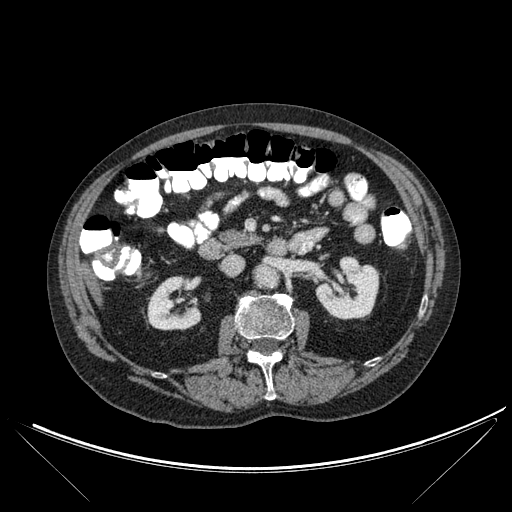 CT

{
  "kidney": [
    "[x1=148, y1=277, x2=200, y2=329]",
    "[x1=316, y1=257, x2=378, y2=318]"
  ],
  "bone": [
    "[x1=235, y1=294, x2=294, y2=339]",
    "[x1=248, y1=351, x2=281, y2=399]"
  ],
  "liver": [
    "[x1=87, y1=276, x2=102, y2=304]"
  ]
}